CT scan slice, Image width 460 mm, Slice 30/50
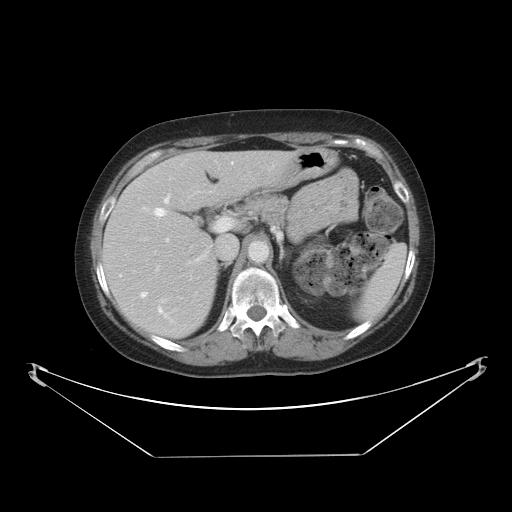 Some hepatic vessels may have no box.
<segmentation>
  <hepatic_vessel>(left=141, top=292, right=147, bottom=296), (left=166, top=239, right=168, bottom=241), (left=158, top=308, right=162, bottom=312), (left=120, top=274, right=121, bottom=276), (left=164, top=196, right=168, bottom=202), (left=155, top=208, right=164, bottom=215)</hepatic_vessel>
</segmentation>